Computed tomography
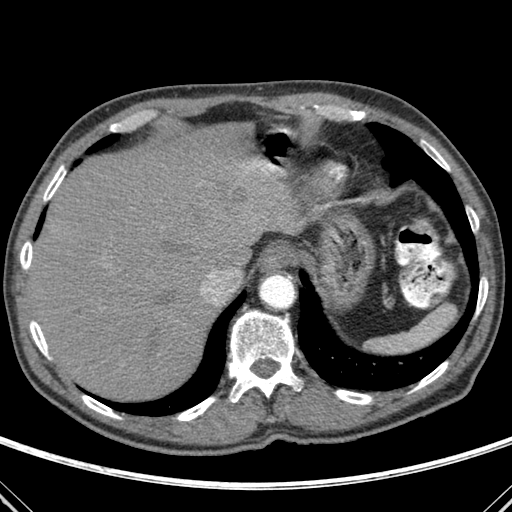 lung: (x1=36, y1=209, x2=45, y2=235), (x1=87, y1=134, x2=118, y2=153), (x1=298, y1=122, x2=476, y2=390), (x1=87, y1=291, x2=245, y2=415) | bone: (x1=466, y1=207, x2=478, y2=231), (x1=30, y1=321, x2=48, y2=356), (x1=176, y1=397, x2=215, y2=420), (x1=335, y1=390, x2=372, y2=404), (x1=422, y1=140, x2=449, y2=170), (x1=476, y1=278, x2=488, y2=315), (x1=82, y1=395, x2=119, y2=418), (x1=43, y1=165, x2=65, y2=200), (x1=20, y1=241, x2=32, y2=269), (x1=413, y1=361, x2=448, y2=390), (x1=228, y1=310, x2=300, y2=402) | liver: (x1=29, y1=122, x2=293, y2=401) | liver lesion: (x1=232, y1=188, x2=245, y2=203)